Computed tomography. Image size 512x512.

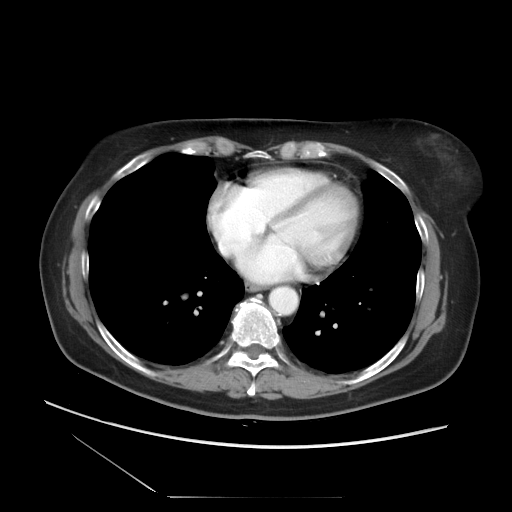 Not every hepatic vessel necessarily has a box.
Segmented structures:
* hepatic vessel: 222:245:247:265, 214:229:246:246